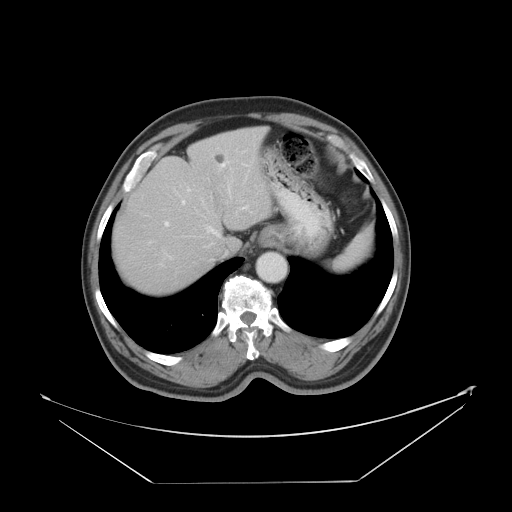
CT scan slice. Liver.

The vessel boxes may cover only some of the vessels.
[15/19] hepatic vessel: x1=218, y1=161, x2=228, y2=169; x1=239, y1=205, x2=250, y2=211; x1=235, y1=149, x2=245, y2=153; x1=182, y1=200, x2=185, y2=204; x1=173, y1=187, x2=179, y2=196; x1=230, y1=168, x2=233, y2=171; x1=229, y1=180, x2=233, y2=183; x1=162, y1=250, x2=172, y2=259; x1=242, y1=163, x2=249, y2=166; x1=164, y1=222, x2=168, y2=226; x1=200, y1=198, x2=210, y2=216; x1=205, y1=242, x2=213, y2=247; x1=245, y1=171, x2=248, y2=180; x1=205, y1=225, x2=220, y2=237; x1=227, y1=185, x2=231, y2=198